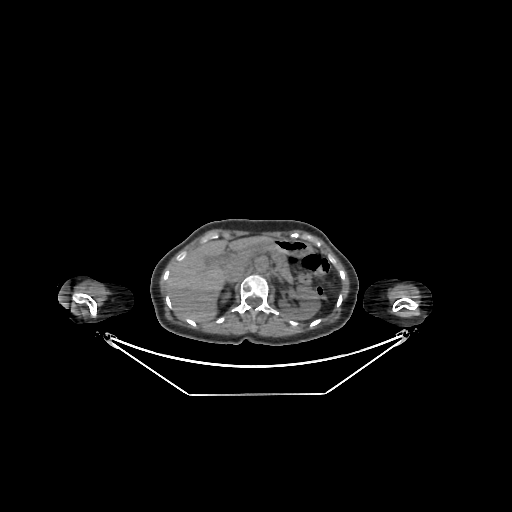

512x512 px; Computed tomography
Kidney — box(278, 284, 321, 320).
Liver — box(164, 237, 268, 321).